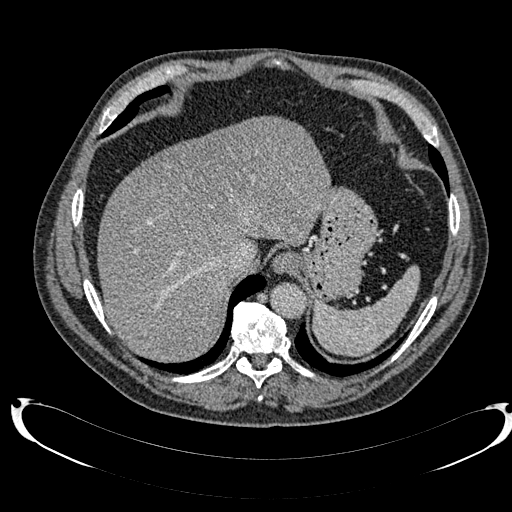
CT scan slice

liver_lesion:
  - (137, 123, 267, 224)
liver:
  - (98, 116, 329, 361)